Image width 240 mm; Brain; Slice 78/155
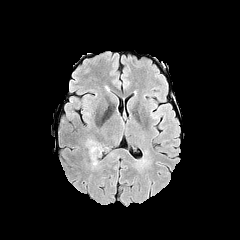
FLAIR MR image.
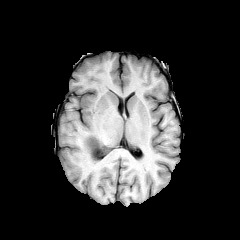
T1-weighted MR.
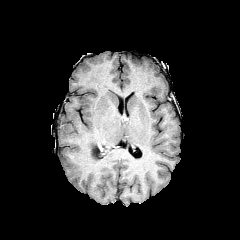
Post-contrast T1-weighted MR image.
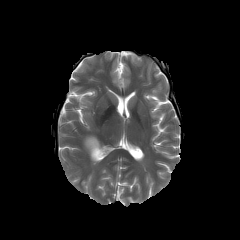
T2-weighted MR.
Edema = x1=85, y1=136, x2=100, y2=165.
Non-enhancing tumor core = x1=93, y1=146, x2=105, y2=157.